Liver; CT slice; Field of view 438x438 mm 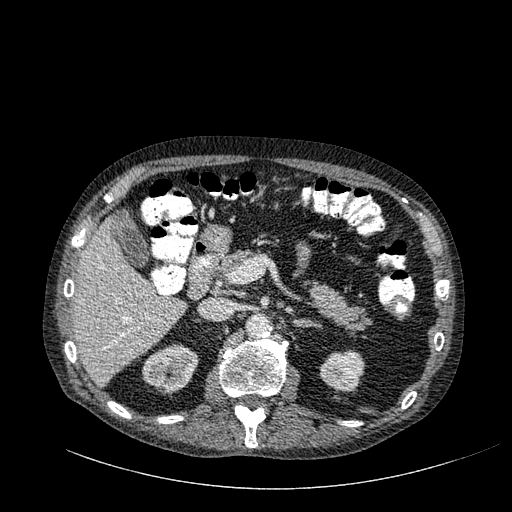

2 kidney regions are located at (320,350,365,391), (142,344,198,393). The liver is at (74,218,186,386).